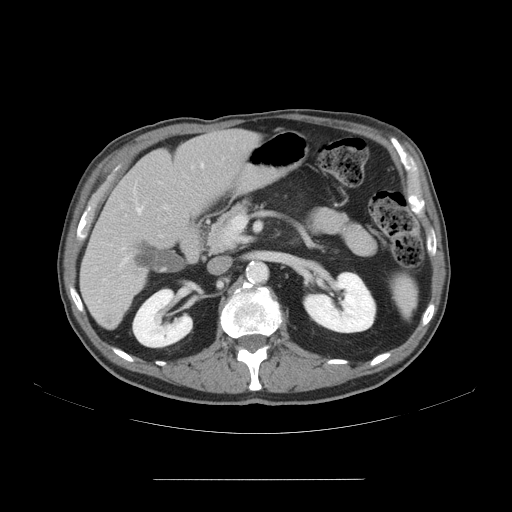
Liver, CT slice

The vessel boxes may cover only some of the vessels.
• hepatic vessel: [136,204,143,214], [119,256,128,268], [122,247,124,249], [224,215,240,242], [200,163,203,167]